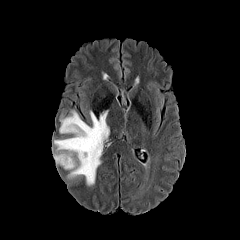
FLAIR MR.
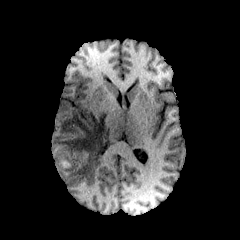
T1-weighted magnetic resonance.
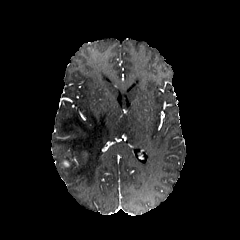
Post-contrast T1-weighted MR image of the same slice.
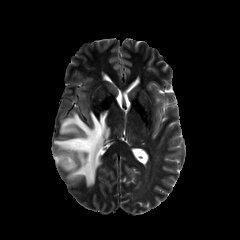
T2-weighted magnetic resonance.
Image size 240x240
edema:
  - box(53, 111, 109, 186)